512x512 px | Computed tomography | Abdomen | Slice index 45
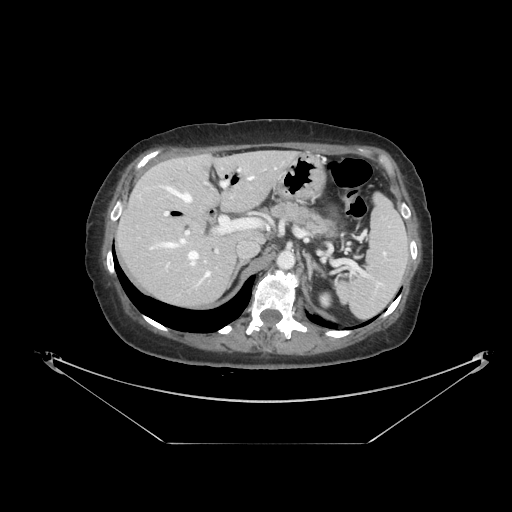 pancreas: <box>270,201,337,237</box>